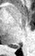 Hippocampus; MR image
The posterior hippocampus appears at (left=11, top=45, right=19, bottom=48).